CT image. Slice index 139.
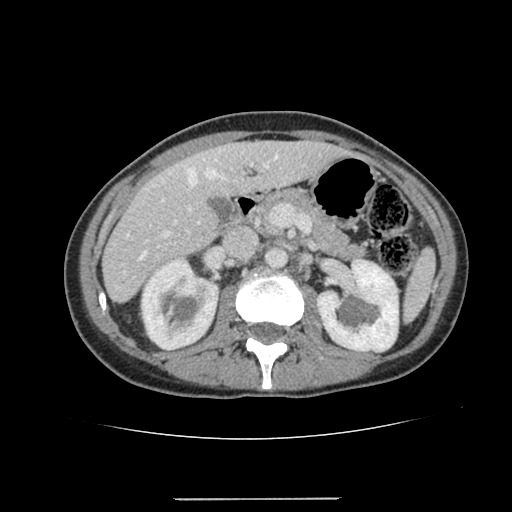
{"liver": ["101:140:349:302"], "kidney": ["317:259:398:351", "142:258:217:349"]}